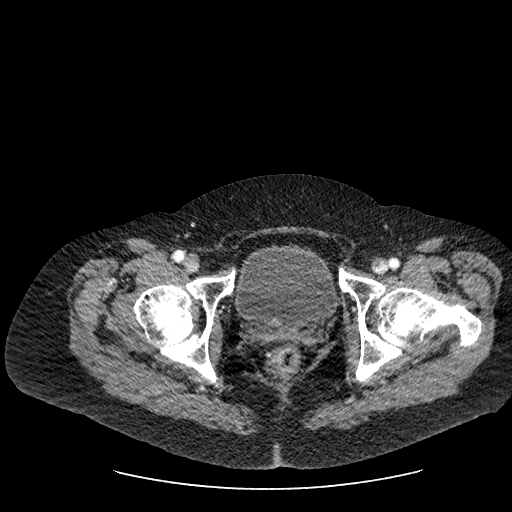

CT image, Lower abdomen
The urinary bladder is at (x1=231, y1=244, x2=339, y2=334).